CT; Abdomen

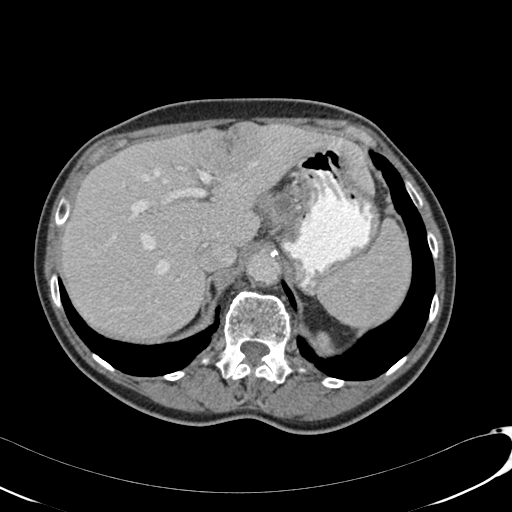 focal liver lesion: 201,123,261,172 | liver: 212,122,242,132; 63,123,373,338